CT image; Field of view 330x330 mm; Slice index 546 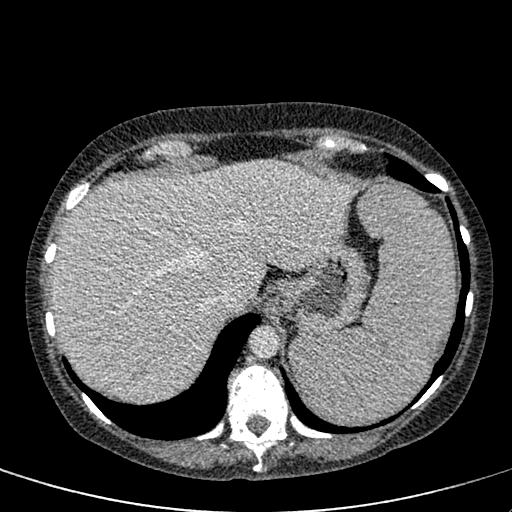 The liver appears at left=55, top=161, right=356, bottom=401.